Abdomen | Slice 403 of 908 | CT 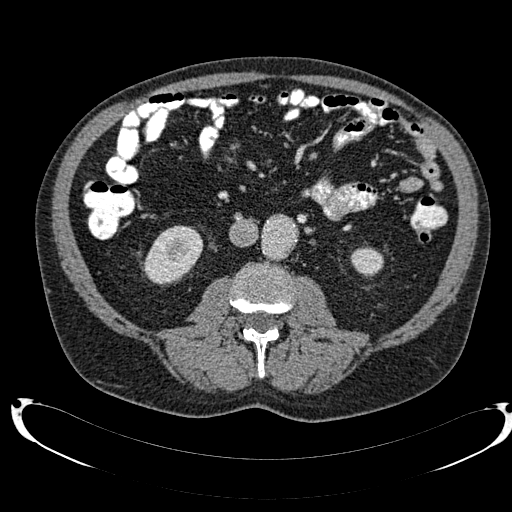 Kidney at {"x1": 144, "y1": 226, "x2": 202, "y2": 283}, {"x1": 351, "y1": 247, "x2": 383, "y2": 276}.